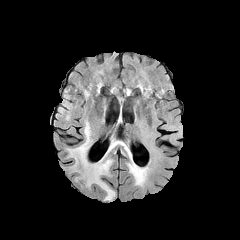
FLAIR magnetic resonance.
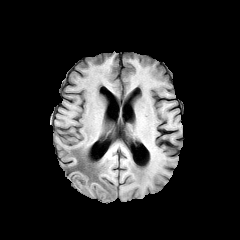
Same slice, T1-weighted MRI.
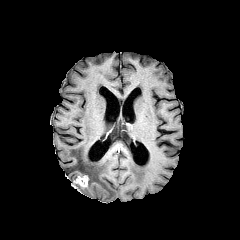
Post-contrast T1-weighted magnetic resonance.
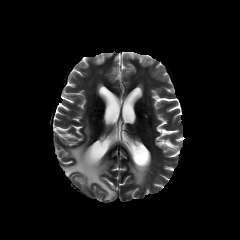
T2-weighted MRI.
Head
Non-enhancing tumor core = box=[66, 158, 91, 185].
Edema = box=[68, 124, 114, 200]; box=[127, 150, 148, 185].
Enhancing tumor = box=[76, 176, 89, 187].